FLAIR MR.
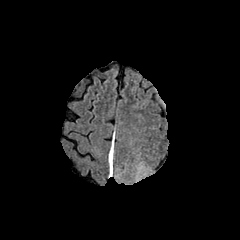
T1-weighted MR image.
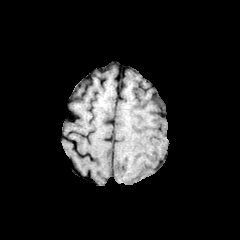
Post-contrast T1-weighted MR image.
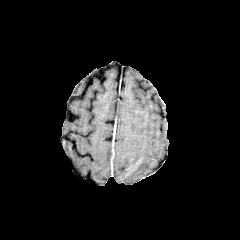
T2-weighted MR image.
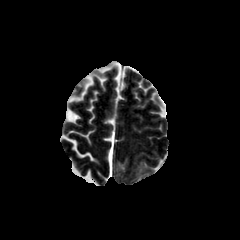
240x240 px.
{"edema": ["x1=108 y1=144 x2=113 y2=175"]}